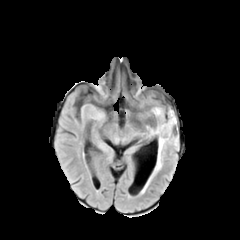
FLAIR magnetic resonance.
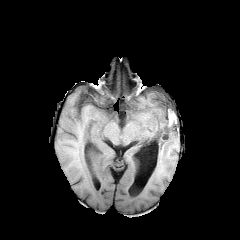
T1-weighted MR.
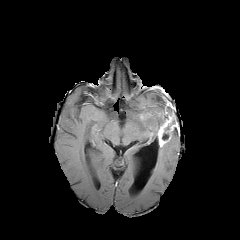
Post-contrast T1-weighted MR.
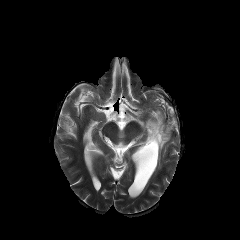
T2-weighted MR of the same slice.
Brain
<segmentation>
  <edema>[x1=152, y1=107, x2=163, y2=115], [x1=141, y1=128, x2=178, y2=193], [x1=156, y1=114, x2=168, y2=127]</edema>
  <enhancing_tumor>[x1=156, y1=116, x2=176, y2=147]</enhancing_tumor>
  <non-enhancing_tumor_core>[x1=162, y1=128, x2=171, y2=141]</non-enhancing_tumor_core>
</segmentation>